FLAIR MR image.
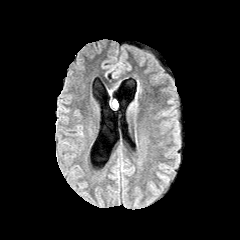
T1-weighted MRI.
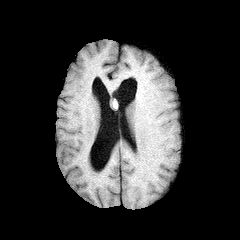
Post-contrast T1-weighted MR image.
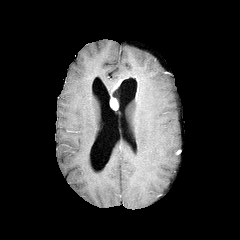
T2-weighted MRI.
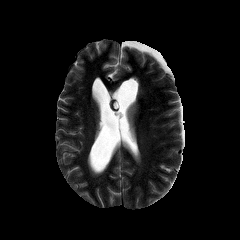
240x240 px; Head
The enhancing tumor is at [x1=110, y1=98, x2=117, y2=109].